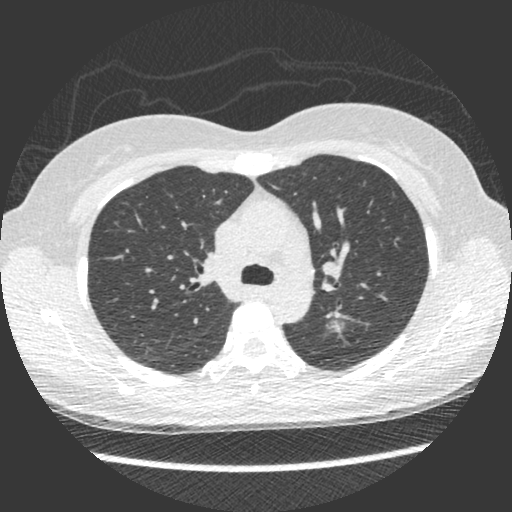

CT image

{"lung_tumor": ["(324,313,349,333)"]}